CT

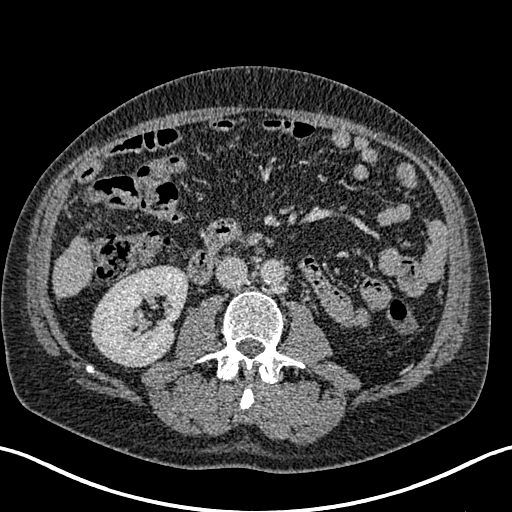 • liver: (x1=53, y1=237, x2=91, y2=298)
• kidney: (x1=92, y1=266, x2=187, y2=366)